Computed tomography | Image width 421 mm
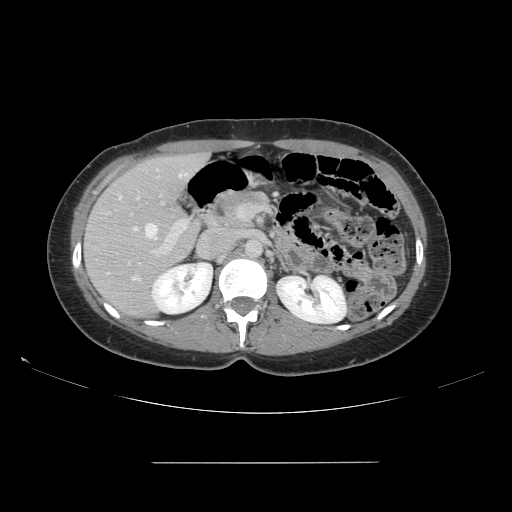
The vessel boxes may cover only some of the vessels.
Hepatic vessel — (x1=137, y1=195, x2=139, y2=199), (x1=161, y1=202, x2=163, y2=204), (x1=145, y1=223, x2=156, y2=239), (x1=130, y1=213, x2=132, y2=214), (x1=132, y1=276, x2=140, y2=280), (x1=179, y1=173, x2=189, y2=177), (x1=153, y1=220, x2=187, y2=255), (x1=107, y1=272, x2=108, y2=274), (x1=118, y1=194, x2=121, y2=198), (x1=132, y1=227, x2=136, y2=230).